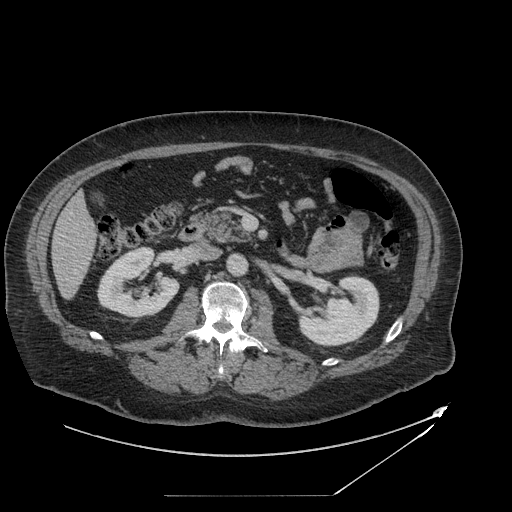 Computed tomography, 512x512
Pancreas: bounding box 193 209 250 243.